Image width 333 mm, CT image, Slice 55 of 144
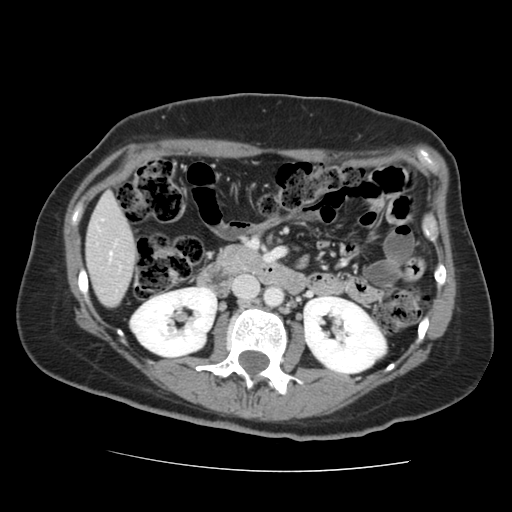
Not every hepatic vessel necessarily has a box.
The hepatic vessel lies within [109, 252, 111, 261].